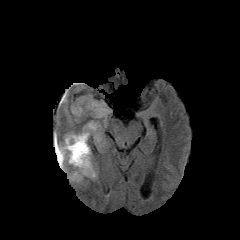
FLAIR MR image.
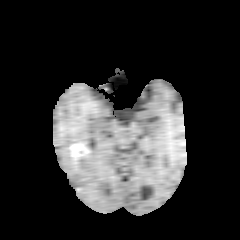
Same slice, T1-weighted magnetic resonance.
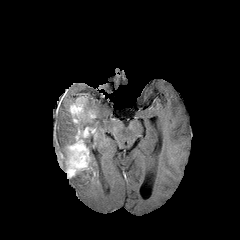
Post-contrast T1-weighted MR image.
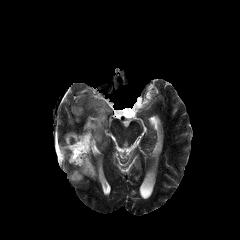
T2-weighted MR of the same slice.
240x240; Brain
<segmentation>
  <edema>(89,101,108,118), (58,120,107,182)</edema>
  <non-enhancing_tumor_core>(55,143,67,162), (82,134,94,151)</non-enhancing_tumor_core>
  <enhancing_tumor>(58,152,64,166), (65,126,98,177)</enhancing_tumor>
</segmentation>